Slice 500/685. Liver. CT scan slice.
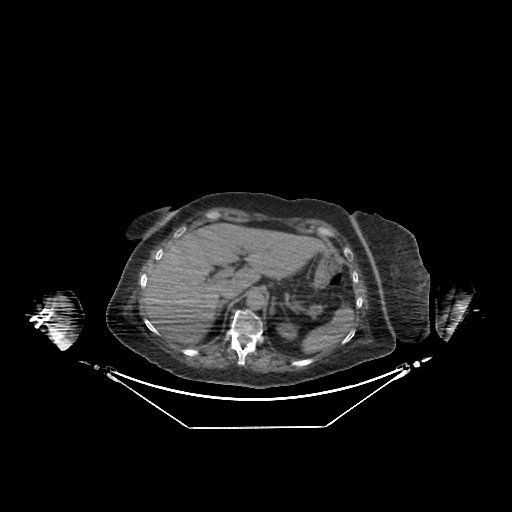 Kidney at (left=276, top=320, right=296, bottom=339).
Liver at (left=142, top=221, right=323, bottom=346).